Slice index 376. CT.

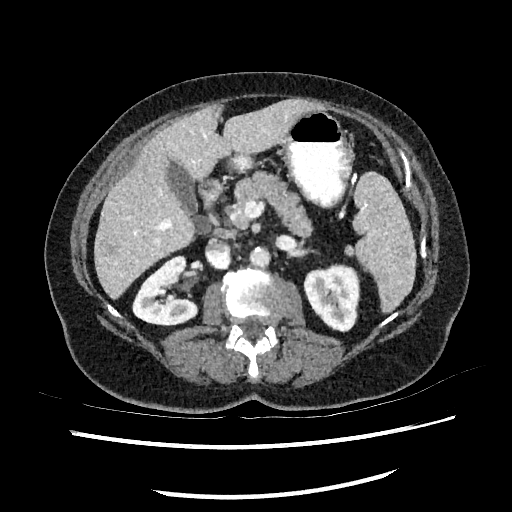
2 kidney regions are bounded by (133,257,196,324), (304,267,358,330). The liver lesion appears at (101,240,116,254). The liver is bounded by (94,98,315,299).